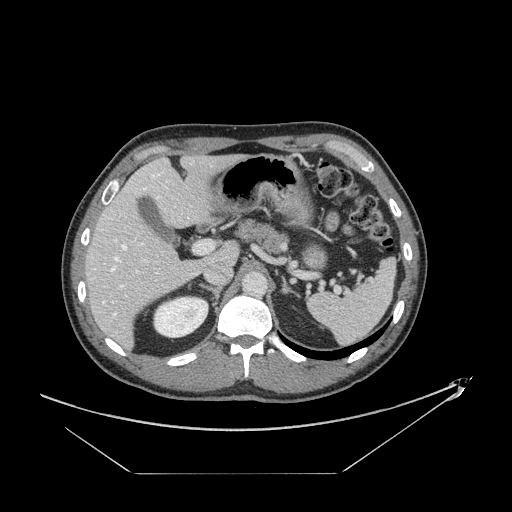
Image size 512x512, CT image
The pancreas lies within (235, 220, 288, 252).